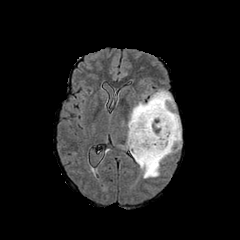
FLAIR magnetic resonance.
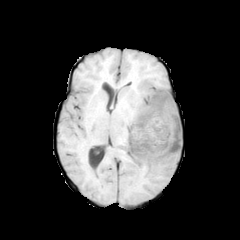
T1-weighted MRI.
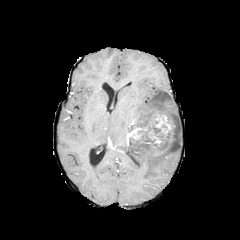
Post-contrast T1-weighted MRI.
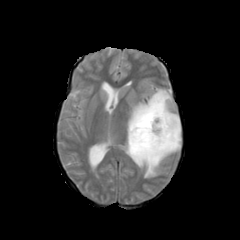
Same slice, T2-weighted MRI.
Brain | 240x240
Edema: [128, 89, 181, 178].
Enhancing tumor: [127, 119, 148, 144], [148, 114, 172, 145].
Non-enhancing tumor core: [127, 102, 177, 157].